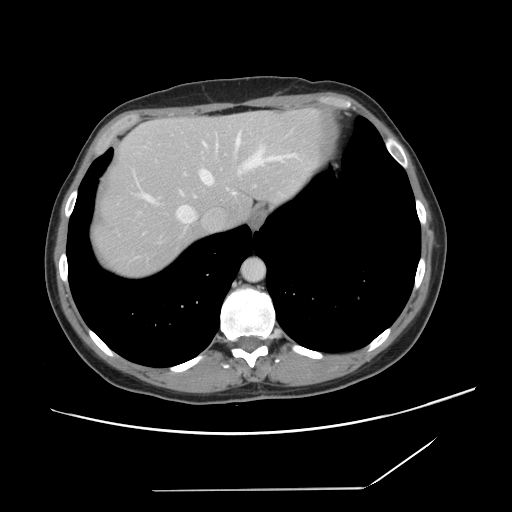
Image size 512x512 | Abdomen | CT slice
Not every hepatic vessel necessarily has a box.
Annotated regions:
• hepatic vessel: (left=216, top=139, right=217, bottom=146), (left=180, top=190, right=182, bottom=193), (left=238, top=146, right=299, bottom=173), (left=200, top=169, right=212, bottom=184), (left=236, top=130, right=241, bottom=146), (left=232, top=192, right=235, bottom=194), (left=202, top=142, right=206, bottom=145), (left=177, top=205, right=194, bottom=222), (left=136, top=179, right=138, bottom=185), (left=140, top=192, right=152, bottom=201)